Brain
FLAIR MR image.
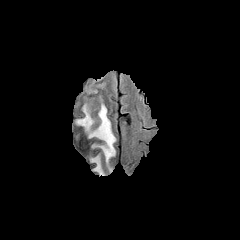
T1-weighted MR.
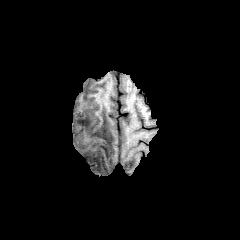
Post-contrast T1-weighted MR image.
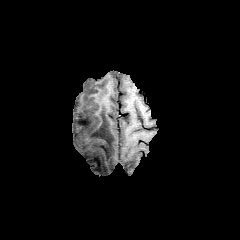
T2-weighted magnetic resonance.
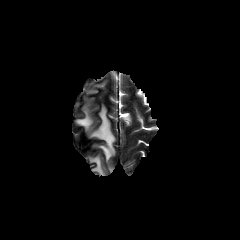
{"edema": ["<box>76,103,115,170</box>", "<box>90,154,104,175</box>"]}